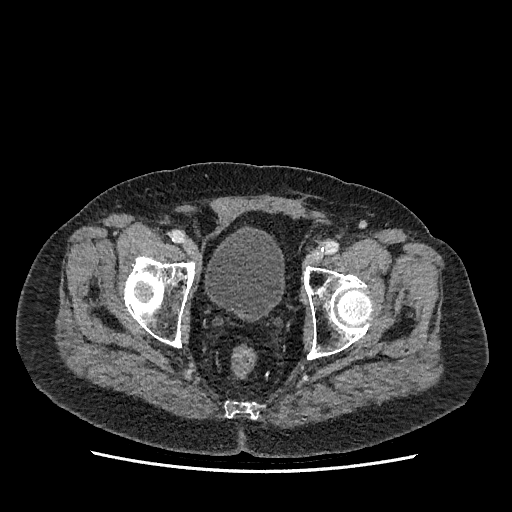
CT slice
{
  "urinary_bladder": [
    {"x1": 204, "y1": 230, "x2": 284, "y2": 321}
  ]
}